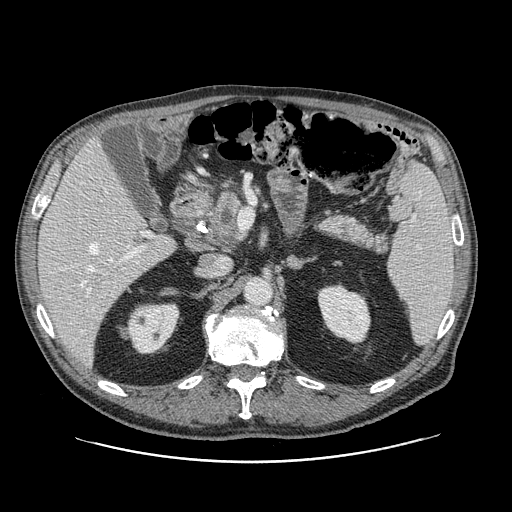
CT slice.
Annotated regions:
• pancreatic tumor: [213,223,236,243]
• pancreas: [208,194,240,248], [319,215,388,253]